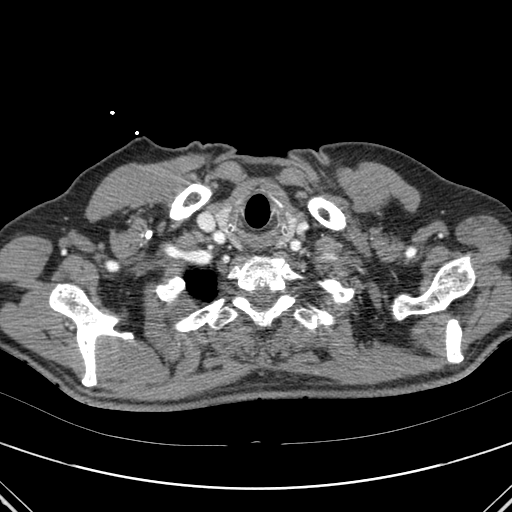 CT
11 bone regions are located at x1=175 y1=293 x2=294 y2=331, x1=170 y1=183 x2=211 y2=220, x1=155 y1=276 x2=184 y2=301, x1=406 y1=248 x2=415 y2=256, x1=308 y1=197 x2=345 y2=230, x1=228 y1=256 x2=302 y2=292, x1=318 y1=279 x2=354 y2=302, x1=445 y1=319 x2=463 y2=362, x1=49 y1=284 x2=133 y2=386, x1=293 y1=307 x2=334 y2=329, x1=392 y1=256 x2=475 y2=319. The lung appears at x1=184 y1=270 x2=216 y2=301.